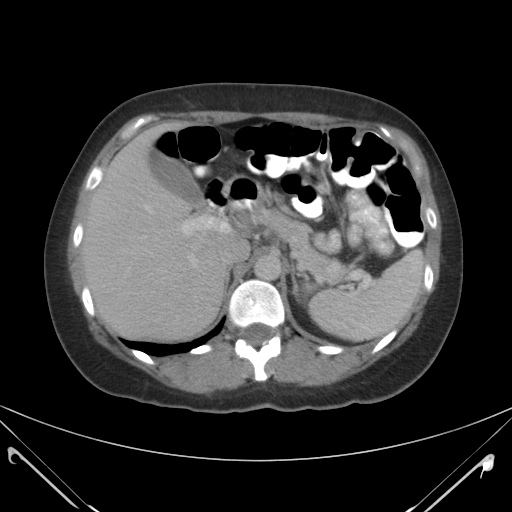 Abdomen | CT

The spleen lies within <bbox>309, 250, 424, 339</bbox>.